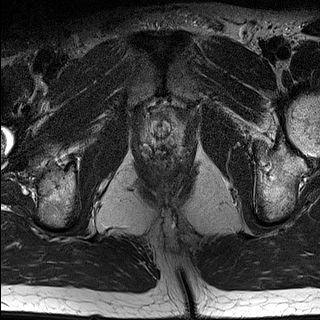
T2-weighted MRI.
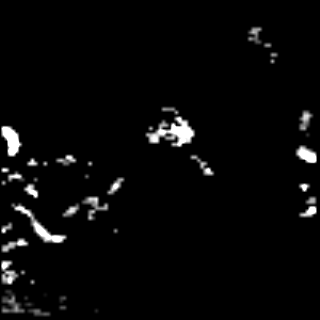
ADC MR of the same slice.
{"prostate_transition_zone": ["left=146, top=121, right=177, bottom=142"]}